512x512; CT

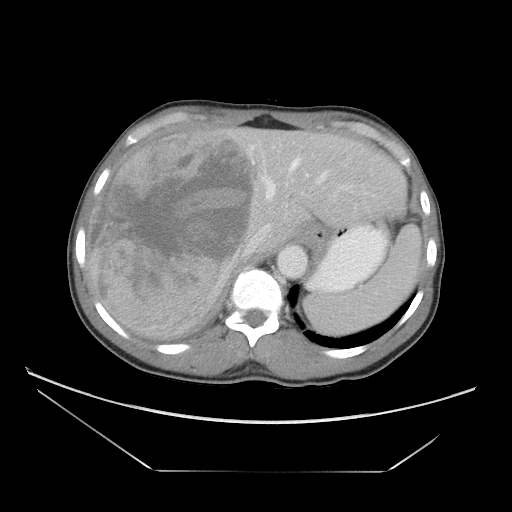

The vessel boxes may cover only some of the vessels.
Annotated regions:
• liver tumor: x1=85 y1=129 x2=263 y2=339
• hepatic vessel: x1=317 y1=179 x2=321 y2=183, x1=322 y1=173 x2=325 y2=177, x1=285 y1=181 x2=287 y2=185, x1=307 y1=175 x2=309 y2=176, x1=240 y1=250 x2=251 y2=256, x1=266 y1=180 x2=274 y2=198, x1=340 y1=186 x2=346 y2=189, x1=288 y1=156 x2=301 y2=176